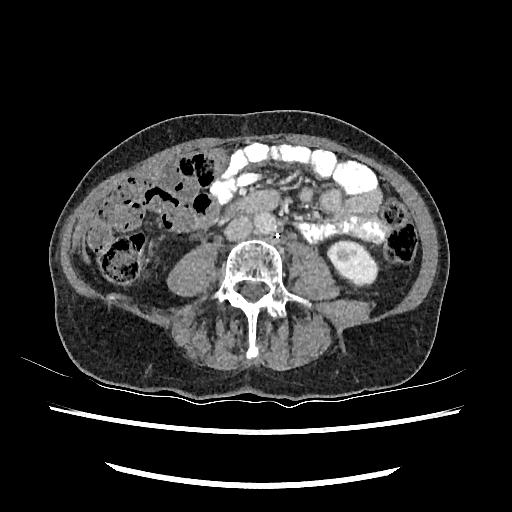

CT slice | Image size 512x512
Kidney: bounding box {"x1": 329, "y1": 242, "x2": 376, "y2": 282}.